CT slice

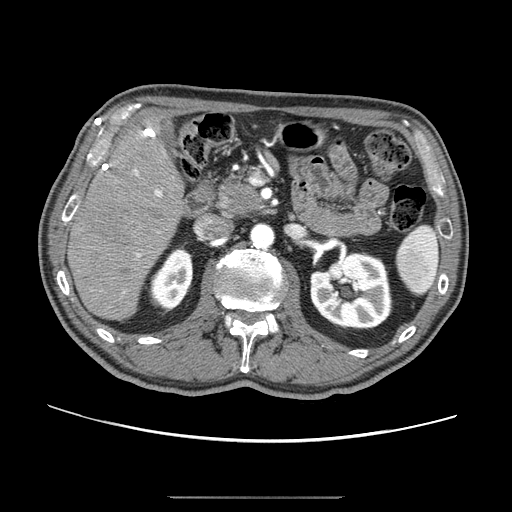 Annotated regions:
- pancreatic tumor: (left=226, top=184, right=260, bottom=213)
- pancreas: (left=219, top=167, right=262, bottom=215)